240x240
FLAIR magnetic resonance.
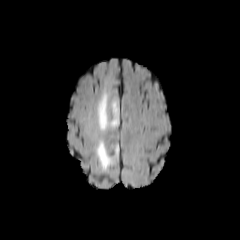
T1-weighted MR.
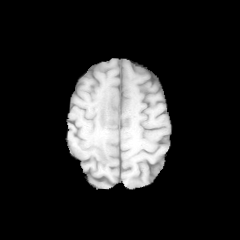
Post-contrast T1-weighted MR image.
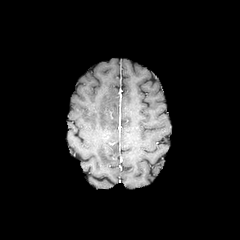
T2-weighted MRI.
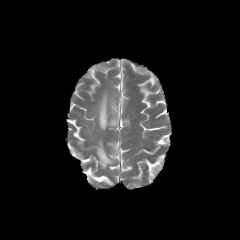
edema: <bbox>97, 92, 119, 129</bbox>, <bbox>96, 141, 118, 170</bbox>